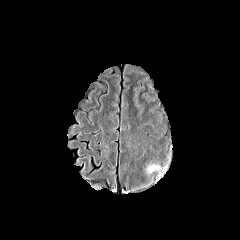
FLAIR MRI.
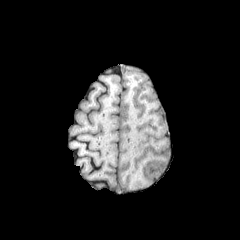
T1-weighted MRI.
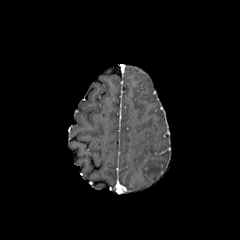
Same slice, post-contrast T1-weighted MR.
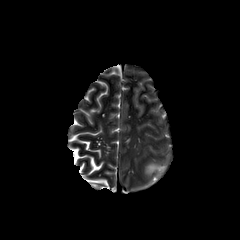
T2-weighted MRI.
240x240
Edema: box(148, 165, 159, 173).